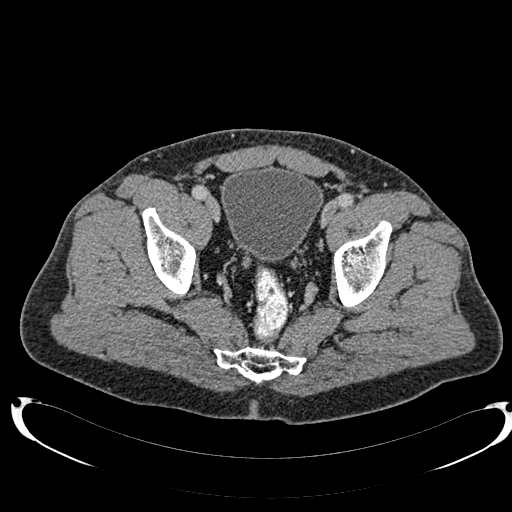
Pelvis, CT
Urinary bladder: bounding box <bbox>222, 164, 323, 262</bbox>.